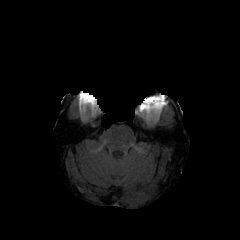
FLAIR MR image.
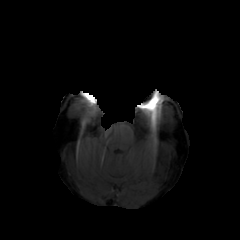
T1-weighted MR image.
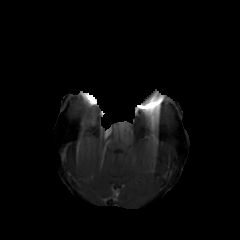
Post-contrast T1-weighted MRI.
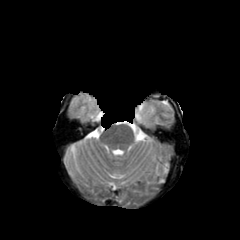
T2-weighted MR image.
Head
Findings:
* non-enhancing tumor core: l=86, t=98, r=97, b=106; l=148, t=110, r=159, b=123; l=140, t=100, r=157, b=107
* enhancing tumor: l=140, t=102, r=161, b=117